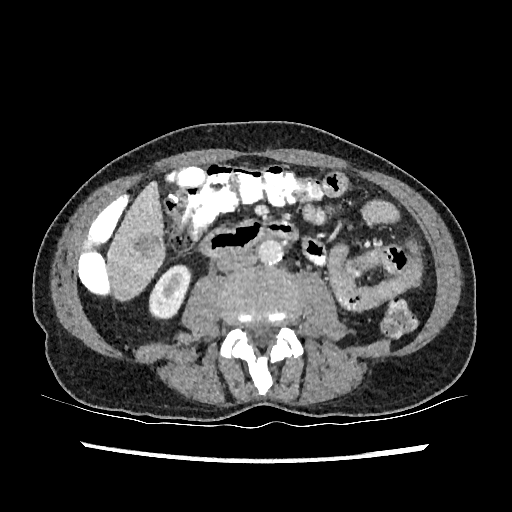 Abdomen | CT
hepatic_lesion:
  - [134, 236, 152, 258]
kidney:
  - [150, 266, 189, 317]
liver:
  - [107, 181, 164, 299]